Brain.
FLAIR MR.
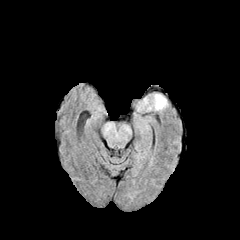
T1-weighted magnetic resonance.
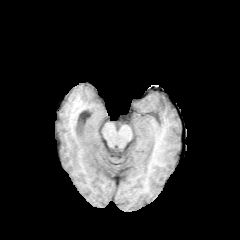
Post-contrast T1-weighted MR.
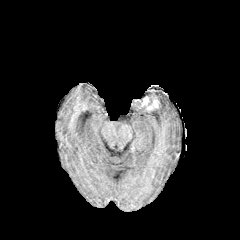
T2-weighted MRI.
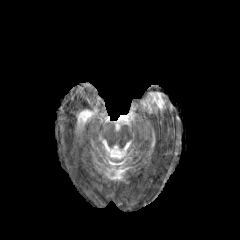
{
  "edema": [
    "(140,93,167,110)"
  ]
}